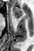

Medial temporal lobe | MRI slice
<segmentation>
  <anterior_hippocampus>[12, 7, 22, 18]</anterior_hippocampus>
</segmentation>